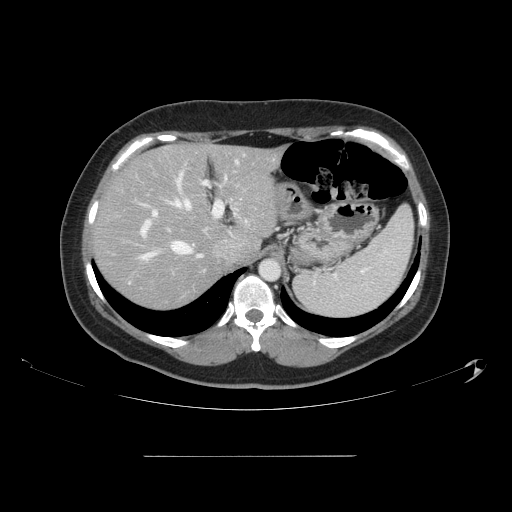

CT image

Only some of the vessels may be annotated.
12 hepatic vessel regions appear at (153,211,156,216), (197,254,201,257), (235,160,237,162), (140,253,152,259), (202,182,206,184), (182,200,189,207), (172,241,191,253), (170,199,180,205), (177,171,182,184), (212,201,222,217), (140,220,150,235), (225,176,226,178).